FLAIR MR image.
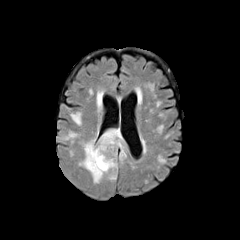
T1-weighted magnetic resonance.
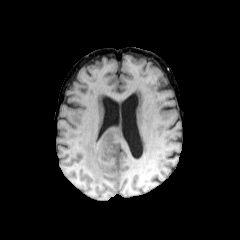
Post-contrast T1-weighted MR image.
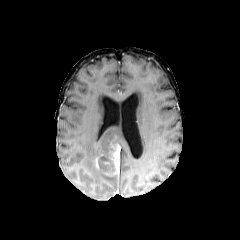
T2-weighted magnetic resonance.
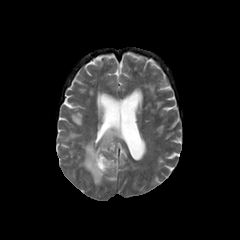
Image size 240x240
{
  "edema": [
    "box(79, 127, 127, 183)",
    "box(63, 131, 79, 143)",
    "box(97, 103, 101, 121)"
  ],
  "non-enhancing_tumor_core": [
    "box(97, 141, 118, 173)"
  ],
  "enhancing_tumor": [
    "box(104, 144, 120, 178)"
  ]
}